Slice 441 of 846. CT.
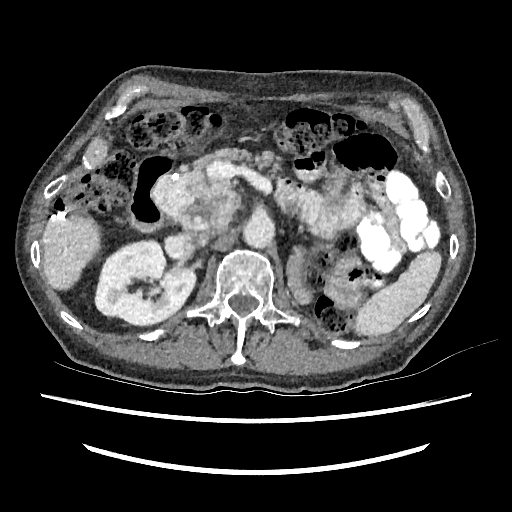 Segmented structures:
* kidney: x1=95, y1=241, x2=195, y2=325
* liver: x1=43, y1=218, x2=100, y2=289